Image width 383 mm | CT image | Slice 44 of 47
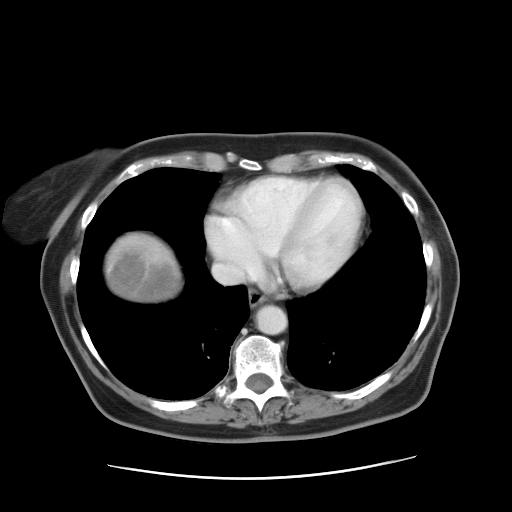
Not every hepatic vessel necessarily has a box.
liver_tumor:
  - (110,250,179,297)
hepatic_vessel:
  - (210,238,252,285)
  - (221,238,225,241)